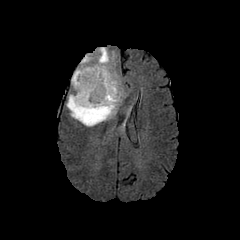
FLAIR magnetic resonance.
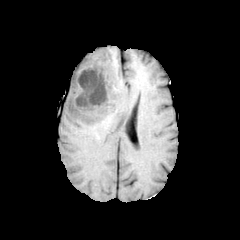
T1-weighted MRI.
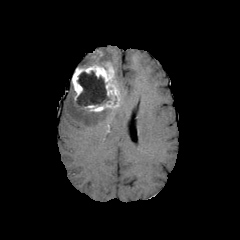
Post-contrast T1-weighted magnetic resonance.
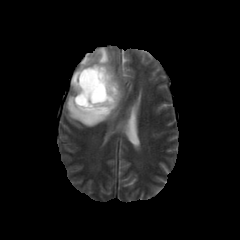
Same slice, T2-weighted MRI.
Head, 240x240 px
Edema: (left=97, top=47, right=111, bottom=65), (left=80, top=53, right=94, bottom=65), (left=66, top=91, right=116, bottom=127).
Non-enhancing tumor core: (left=75, top=71, right=111, bottom=107).
Enhancing tumor: (left=71, top=50, right=120, bottom=111).